CT slice.
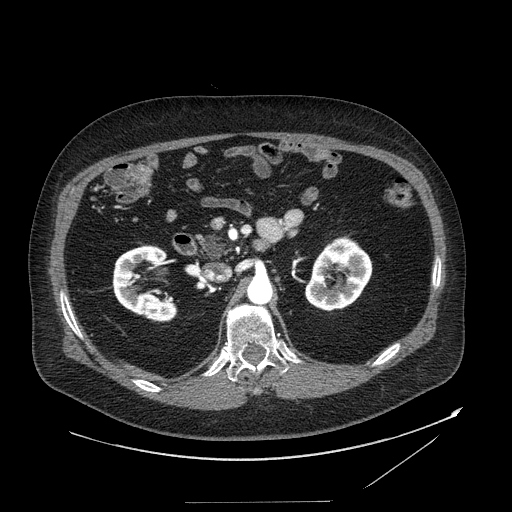 The pancreatic tumor lies within left=207, top=236, right=224, bottom=257. The pancreas is located at left=200, top=233, right=227, bottom=261.